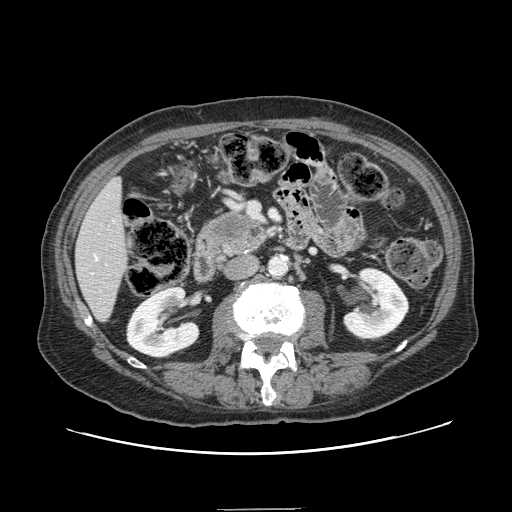
CT slice.
• pancreas: l=207, t=209, r=265, b=257
• pancreatic tumor: l=211, t=213, r=251, b=240